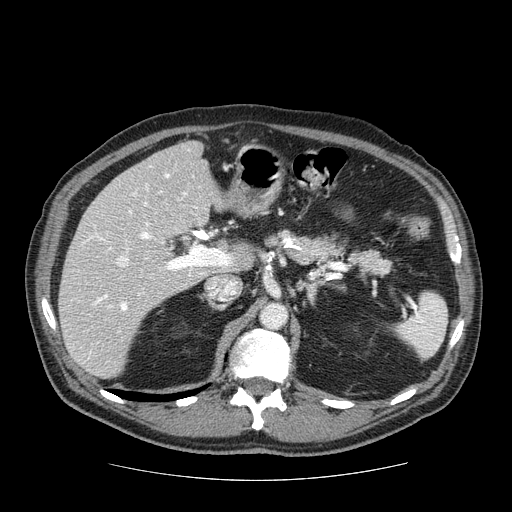 Abdomen; CT scan slice

The pancreas appears at {"x1": 261, "y1": 228, "x2": 392, "y2": 276}.